Brain
FLAIR magnetic resonance.
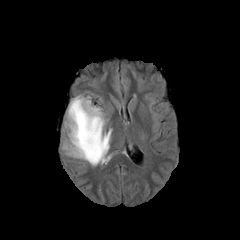
T1-weighted magnetic resonance.
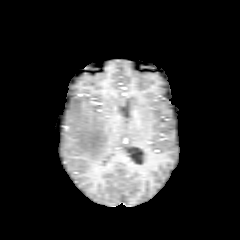
Post-contrast T1-weighted magnetic resonance.
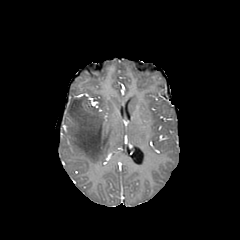
T2-weighted MR image.
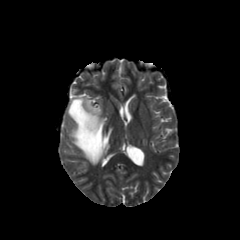
{
  "edema": [
    "x1=67, y1=97, x2=111, y2=165"
  ]
}